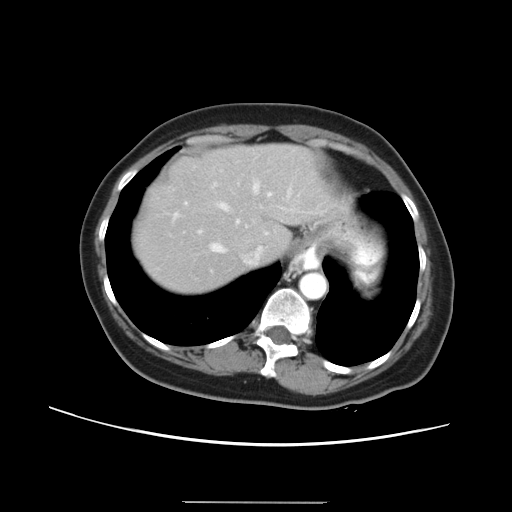

Abdomen. 512x512 px. CT image.
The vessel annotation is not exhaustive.
6 hepatic vessel regions appear at [253, 182, 259, 192], [211, 244, 223, 251], [174, 212, 178, 218], [236, 220, 239, 222], [218, 202, 228, 209], [184, 202, 186, 204].